Slice 29/38, Hippocampus, 37x50 px, MR image 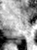
Posterior hippocampus = 14,39,21,43.